CT; Image size 512x512

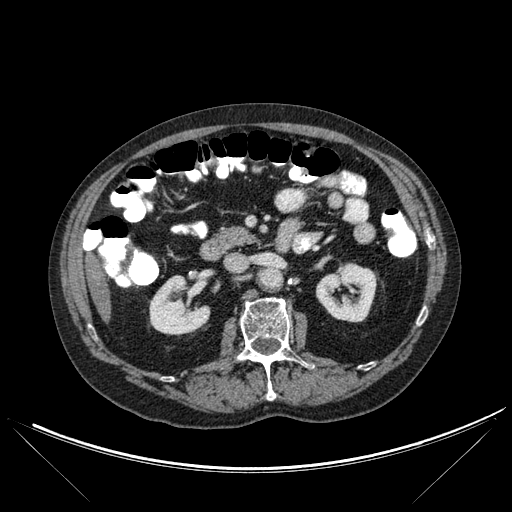
2 bone regions are bounded by <box>237,298,290,376</box>, <box>267,382,275,399</box>. The liver is bounded by <box>85,257,110,321</box>. 2 kidney regions appear at <box>150,276,209,334</box>, <box>316,264,375,321</box>.